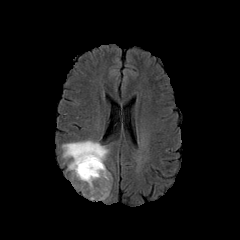
FLAIR MR.
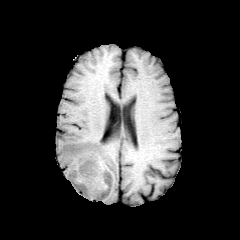
Same slice, T1-weighted magnetic resonance.
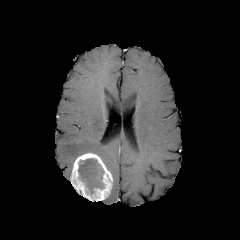
Same slice, post-contrast T1-weighted MR image.
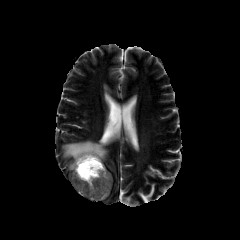
T2-weighted magnetic resonance.
Head
* enhancing tumor: left=70, top=153, right=112, bottom=201
* edema: left=61, top=139, right=109, bottom=172
* non-enhancing tumor core: left=78, top=158, right=103, bottom=188